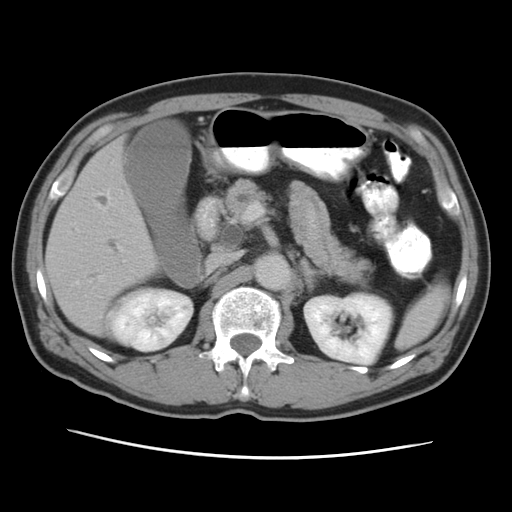

CT slice
2 pancreas regions are located at [x1=284, y1=180, x2=373, y2=285], [x1=223, y1=178, x2=269, y2=217].